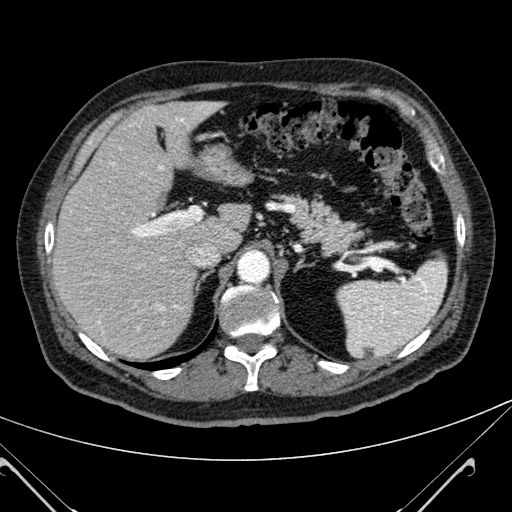
Image size 512x512; CT scan slice
Segmented structures:
* liver: box=[51, 99, 246, 358]